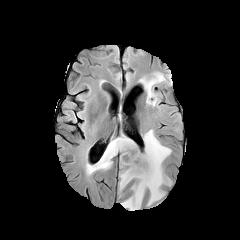
FLAIR MRI.
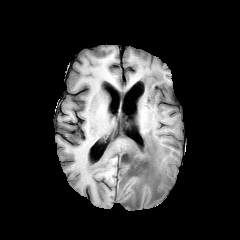
Same slice, T1-weighted MR image.
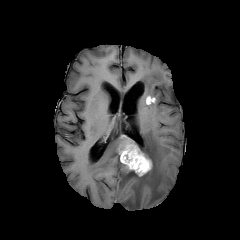
Post-contrast T1-weighted MR image.
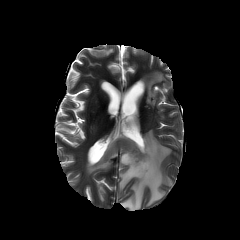
T2-weighted MR image.
Enhancing tumor at box(120, 142, 151, 175).
Edema at box(86, 137, 125, 173); box(119, 130, 171, 210); box(142, 72, 165, 105).
Non-enhancing tumor core at box(120, 137, 143, 155); box(125, 155, 153, 181).